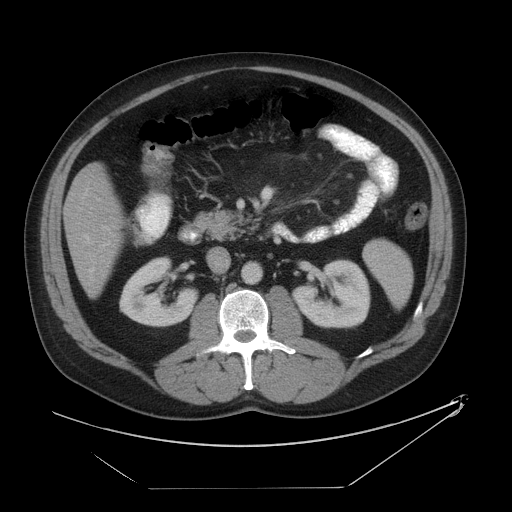
CT image; 512x512 px
Segmented structures:
• spleen: 365 240 413 309